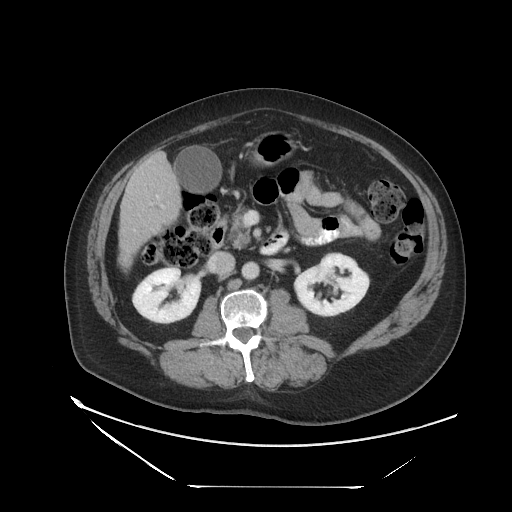 CT image. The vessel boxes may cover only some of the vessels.
hepatic_vessel:
  - {"x1": 161, "y1": 205, "x2": 164, "y2": 207}